Computed tomography
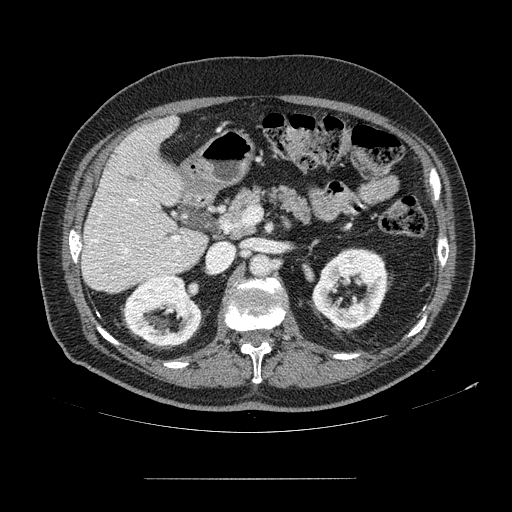 Pancreas at [223,184,314,240].